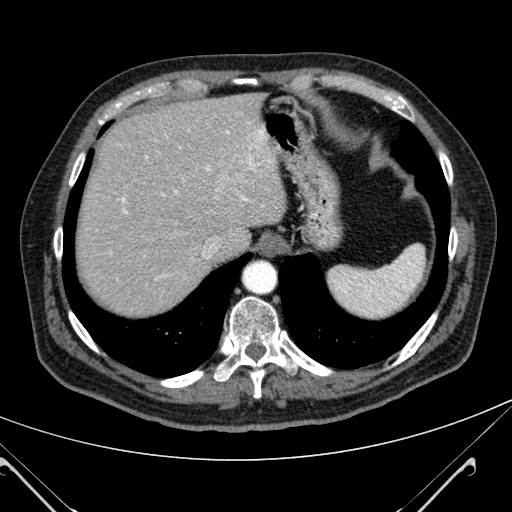
Liver. CT image. Liver at [75, 90, 287, 317].